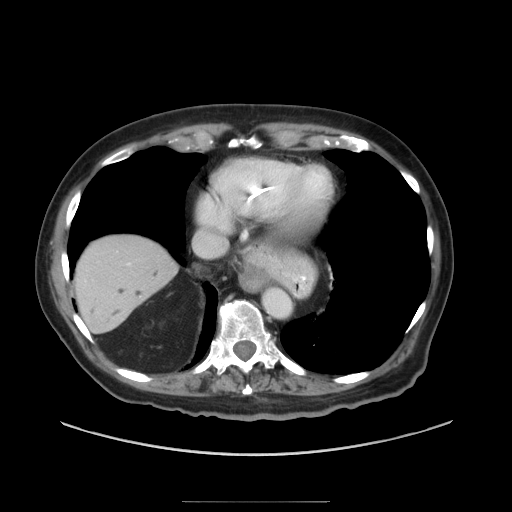
Computed tomography; Abdomen

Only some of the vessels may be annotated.
hepatic vessel: x1=128 y1=263 x2=129 y2=265